Slice index 77. Image size 240x240.
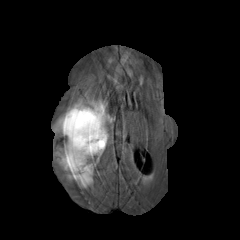
FLAIR magnetic resonance.
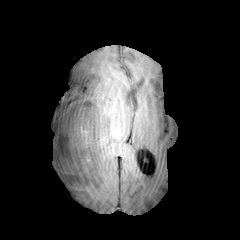
T1-weighted MR.
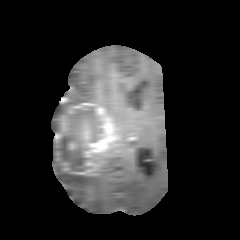
Post-contrast T1-weighted MR.
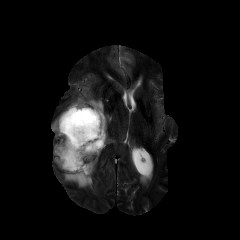
T2-weighted magnetic resonance of the same slice.
3 enhancing tumor regions are bounded by (left=68, top=103, right=114, bottom=168), (left=74, top=169, right=92, bottom=174), (left=61, top=116, right=67, bottom=131). The non-enhancing tumor core is at (left=55, top=107, right=94, bottom=172). 2 edema regions appear at (left=51, top=86, right=107, bottom=134), (left=53, top=144, right=93, bottom=187).